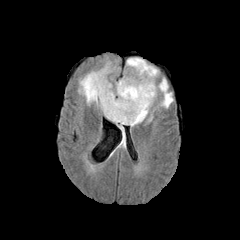
FLAIR MR.
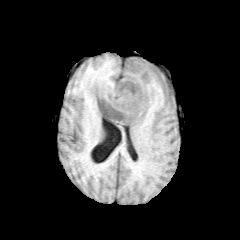
T1-weighted magnetic resonance of the same slice.
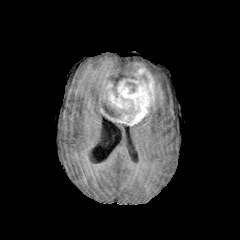
Post-contrast T1-weighted MR.
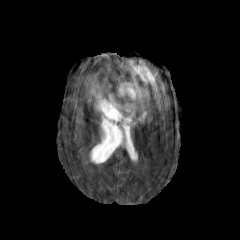
T2-weighted MR image of the same slice.
Brain
Findings:
* enhancing tumor: l=100, t=63, r=162, b=126
* non-enhancing tumor core: l=102, t=103, r=119, b=118
* edema: l=78, t=62, r=114, b=113; l=124, t=57, r=173, b=110; l=115, t=122, r=125, b=148; l=130, t=114, r=152, b=127